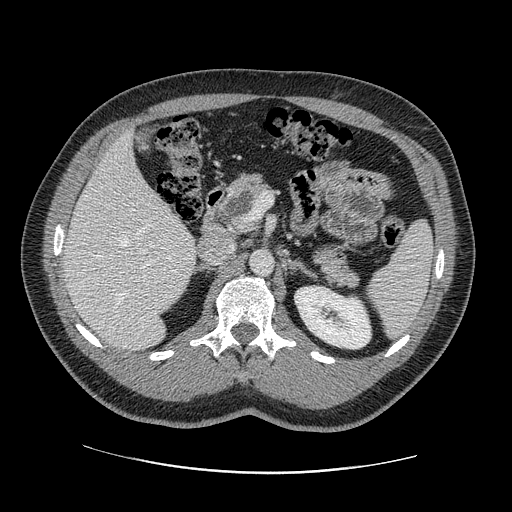 Computed tomography.
Pancreatic tumor: bounding box {"x1": 224, "y1": 189, "x2": 254, "y2": 219}.
Pancreas: bounding box {"x1": 214, "y1": 172, "x2": 270, "y2": 233}, {"x1": 311, "y1": 242, "x2": 361, "y2": 288}.